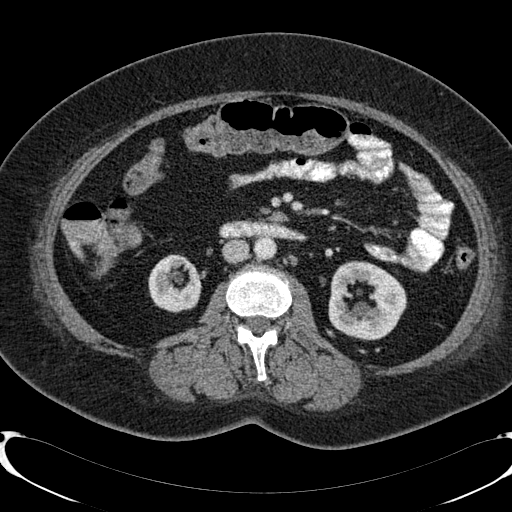 512x512 | Computed tomography
kidney: {"x1": 329, "y1": 263, "x2": 405, "y2": 339}, {"x1": 149, "y1": 255, "x2": 202, "y2": 311} | liver: {"x1": 68, "y1": 240, "x2": 80, "y2": 256}